FLAIR magnetic resonance.
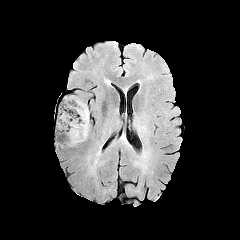
T1-weighted MRI.
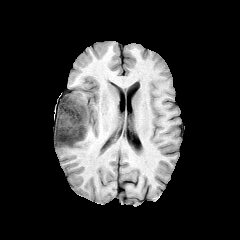
Post-contrast T1-weighted MR image.
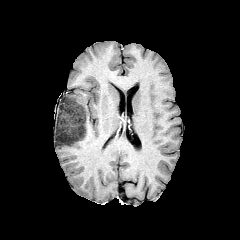
T2-weighted MR image.
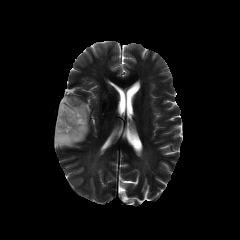
Image size 240x240
Non-enhancing tumor core — box=[56, 102, 89, 145].
Edema — box=[59, 100, 76, 114].